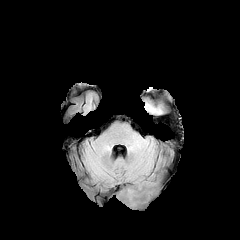
FLAIR MRI.
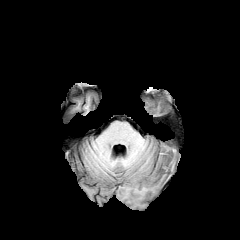
T1-weighted magnetic resonance of the same slice.
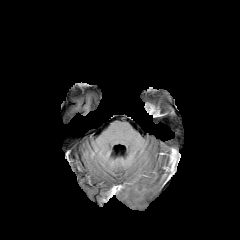
Post-contrast T1-weighted MR image.
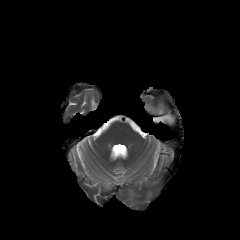
T2-weighted MR.
240x240, Head
Edema: bounding box [146, 104, 162, 115].